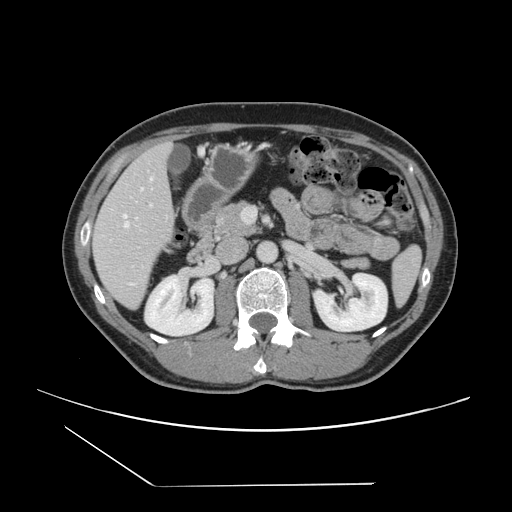
CT; Liver
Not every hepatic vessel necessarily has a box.
Annotated regions:
- hepatic vessel: [134,283,136,284]